Abdomen. CT. Field of view 409 mm wide, 2.00 mm slice spacing. Slice 195 of 244.

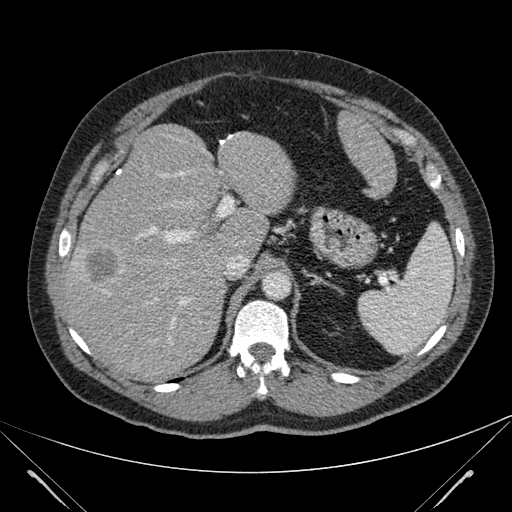

2 liver regions are located at 338,111,395,198; 54,124,294,381. The liver lesion is at 83,246,120,287.